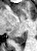

MR; 37x51 px
Posterior hippocampus: box(12, 31, 26, 43).